CT image. 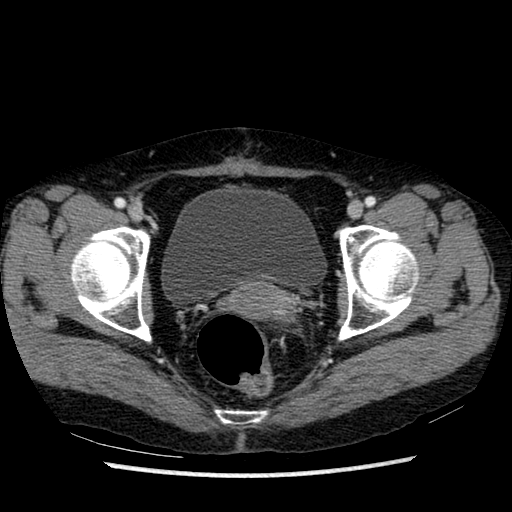

The urinary bladder is at rect(161, 186, 326, 304).